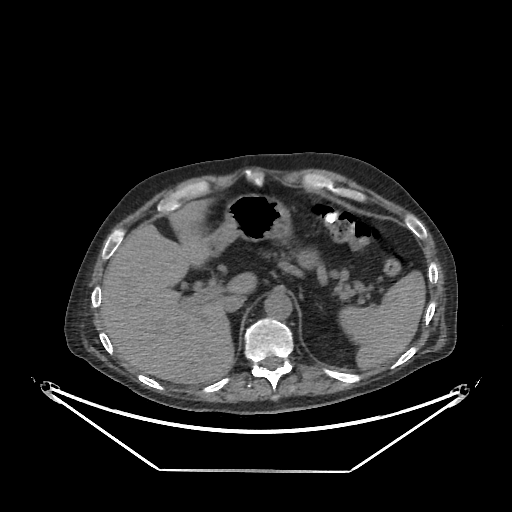
Liver; Computed tomography; Image size 512x512
The liver is bounded by x1=94 y1=200 x2=255 y2=383.